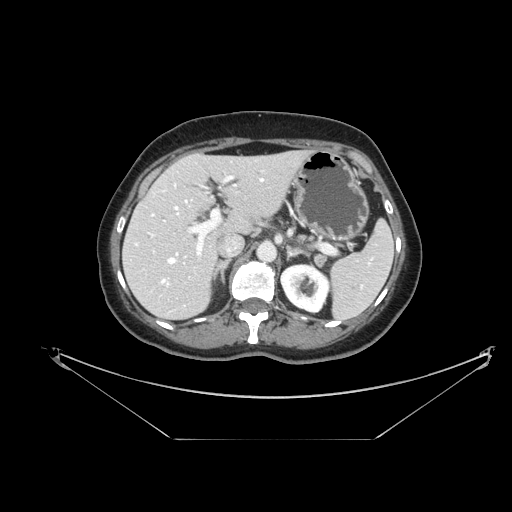

CT slice; Image size 512x512
pancreas: 315,254,329,264